Head
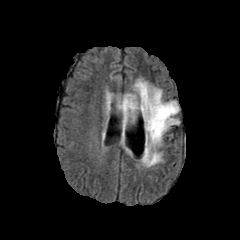
FLAIR MRI.
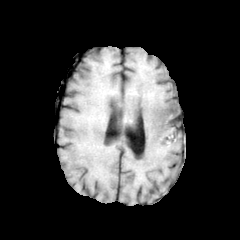
T1-weighted MR.
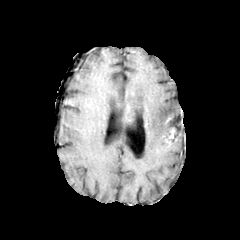
Post-contrast T1-weighted MR image of the same slice.
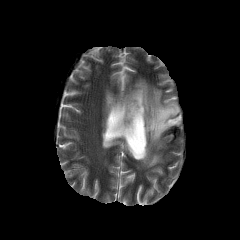
T2-weighted magnetic resonance.
The edema is located at (x1=118, y1=80, x2=180, y2=166). The non-enhancing tumor core lies within (x1=164, y1=106, x2=176, y2=117).